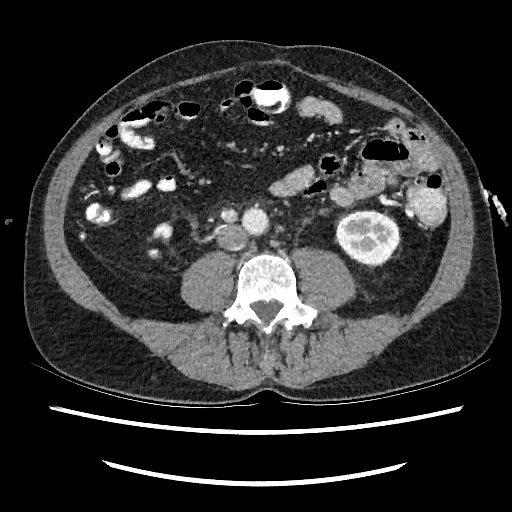 CT scan slice
{
  "kidney": [
    "(left=155, top=225, right=170, bottom=237)",
    "(left=337, top=212, right=398, bottom=263)"
  ]
}